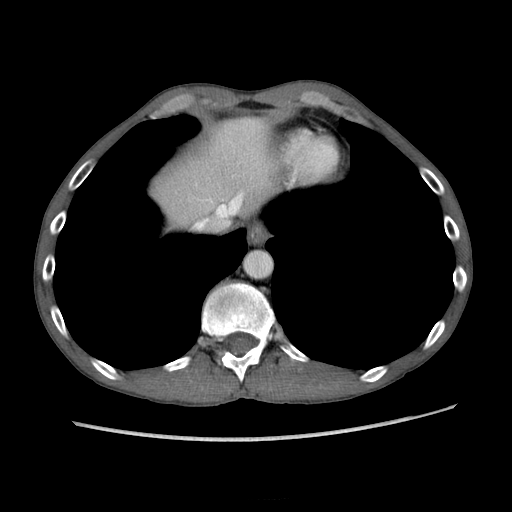 512x512. CT. liver:
  - box(155, 117, 280, 235)